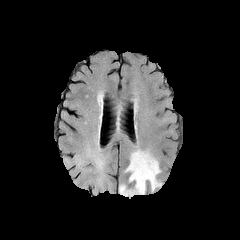
FLAIR MRI.
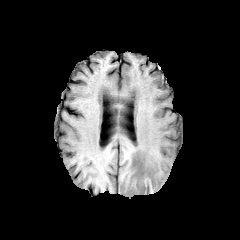
Same slice, T1-weighted MR.
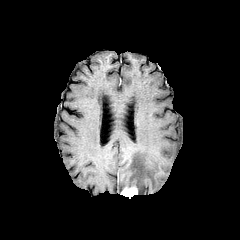
Post-contrast T1-weighted MRI.
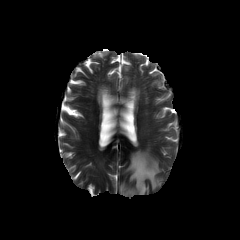
Same slice, T2-weighted MR.
Head
enhancing tumor: 121, 186, 137, 196 | edema: 125, 150, 161, 194